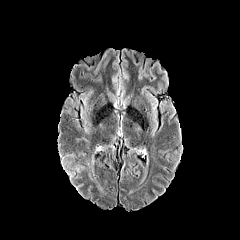
FLAIR MR image.
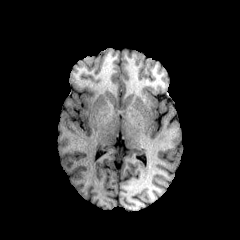
T1-weighted magnetic resonance of the same slice.
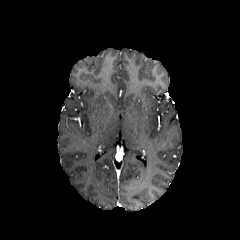
Post-contrast T1-weighted MR image of the same slice.
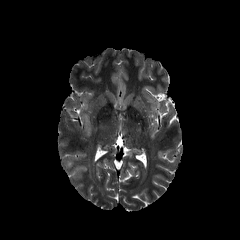
T2-weighted MRI.
{"edema": ["rect(81, 117, 88, 132)", "rect(90, 147, 97, 171)"]}